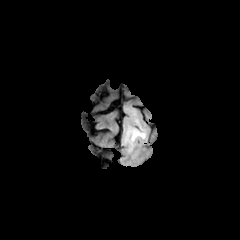
FLAIR MR.
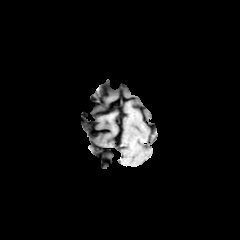
T1-weighted MRI of the same slice.
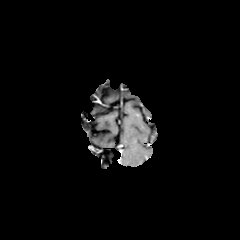
Same slice, post-contrast T1-weighted magnetic resonance.
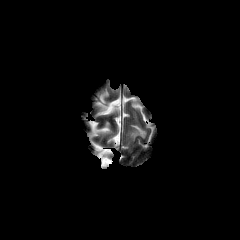
Same slice, T2-weighted MR image.
Image size 240x240
Edema: box=[125, 118, 146, 146].